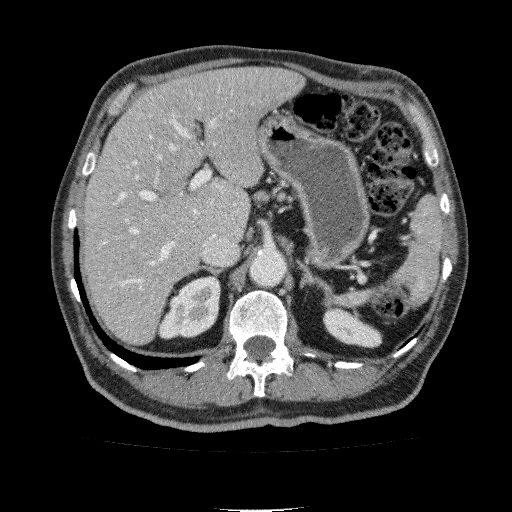
Computed tomography.
The liver is bounded by x1=85 y1=67 x2=305 y2=343. 2 kidney regions appear at x1=324 y1=310 x2=380 y2=346, x1=160 y1=277 x2=219 y2=337.